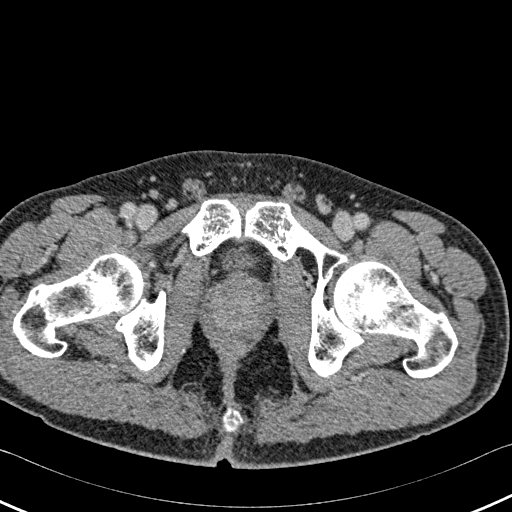 CT
• bone: <box>182,200,457,377</box>, <box>223,408,242,430</box>, <box>12,253,165,370</box>